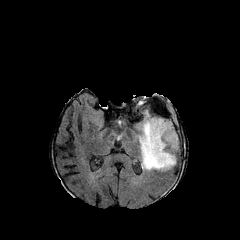
FLAIR magnetic resonance.
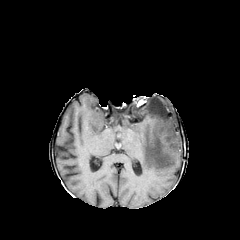
T1-weighted MR image.
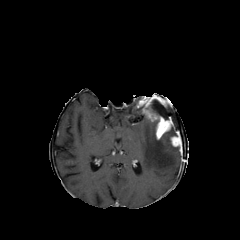
Post-contrast T1-weighted MRI.
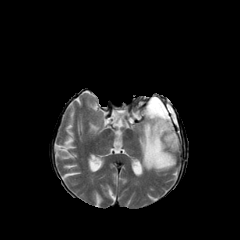
Same slice, T2-weighted MRI.
enhancing_tumor:
  - l=170, t=134, r=179, b=146
  - l=144, t=106, r=173, b=139
edema:
  - l=137, t=118, r=178, b=171
non-enhancing_tumor_core:
  - l=141, t=94, r=181, b=150